Computed tomography. Image width 500 mm. Abdomen.
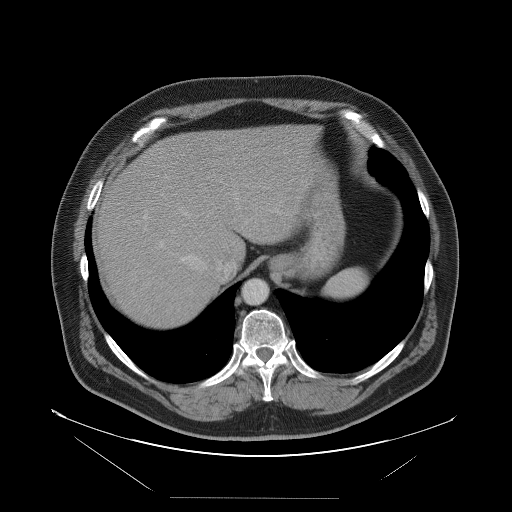
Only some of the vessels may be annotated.
4 hepatic vessel regions appear at [144,212,147,218], [180,255,196,260], [156,242,163,247], [217,261,221,268].